Slice 67 of 83; Abdomen; CT

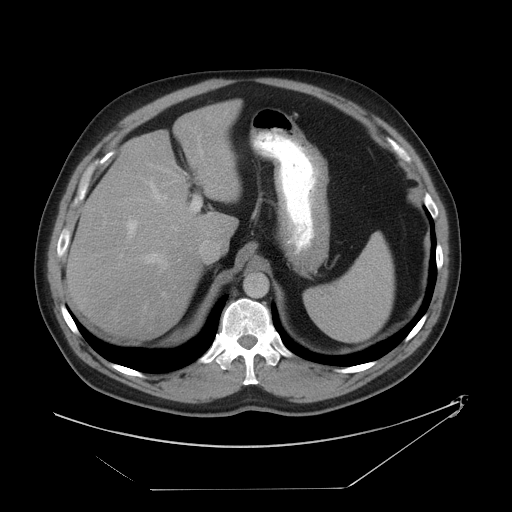 The spleen lies within region(304, 233, 394, 341).